CT image | Slice index 691
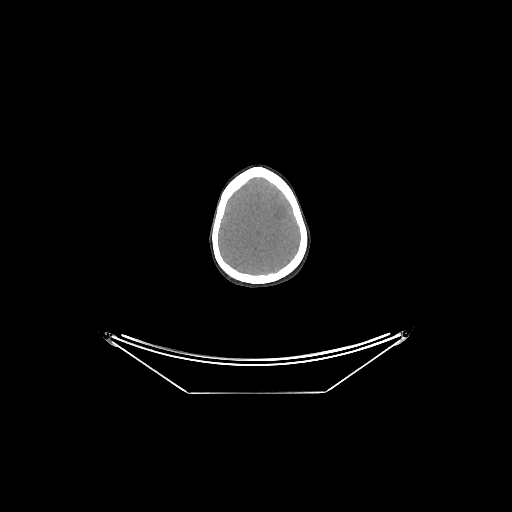
Brain — <bbox>218, 177, 300, 275</bbox>.